Abdomen, Computed tomography, Slice 168 of 245 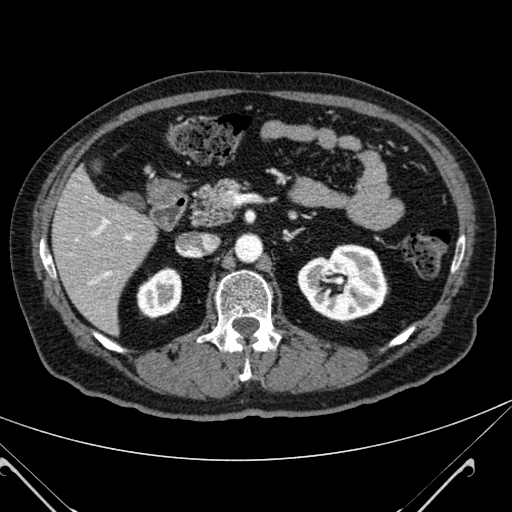 Kidney at bbox=[138, 269, 180, 316]; bbox=[299, 245, 386, 319].
Liver at bbox=[50, 178, 155, 333].